FLAIR MR image.
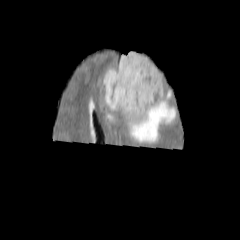
T1-weighted MRI.
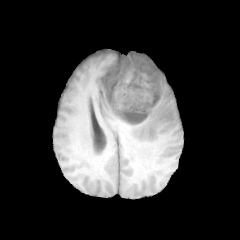
Post-contrast T1-weighted MR.
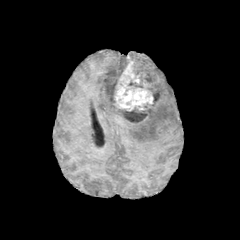
T2-weighted MR image.
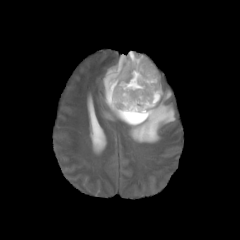
Head
{
  "non-enhancing_tumor_core": [
    "left=122, top=104, right=152, bottom=123",
    "left=103, top=59, right=128, bottom=103",
    "left=128, top=52, right=161, bottom=102"
  ],
  "edema": [
    "left=105, top=73, right=175, bottom=143",
    "left=103, top=52, right=132, bottom=77"
  ],
  "enhancing_tumor": [
    "left=113, top=56, right=153, bottom=110"
  ]
}